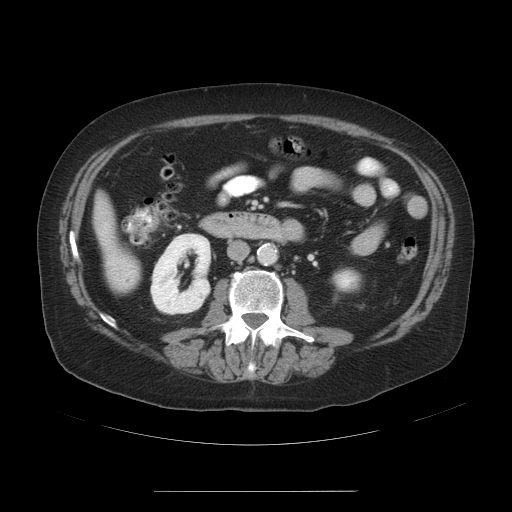
Computed tomography. 512x512. Liver. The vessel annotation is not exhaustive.
The liver tumor is located at x1=106 y1=247 x2=138 y2=291.